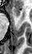 Medial temporal lobe, MR
Anterior hippocampus at box(11, 6, 20, 17).